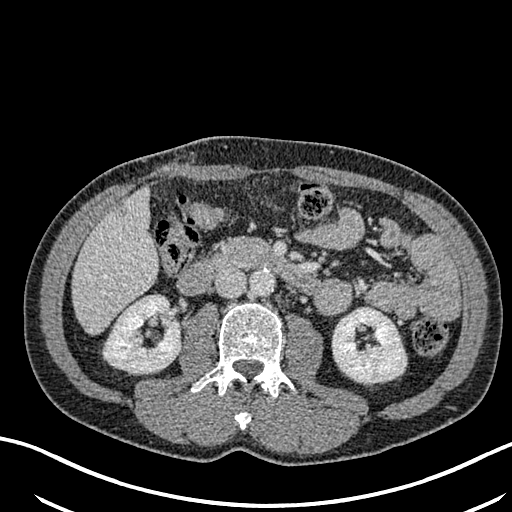 CT scan slice
• hepatic lesion: box(82, 320, 90, 331); box(116, 206, 127, 217)
• kidney: box(105, 295, 180, 372); box(333, 308, 406, 382)
• liver: box(72, 188, 155, 332)